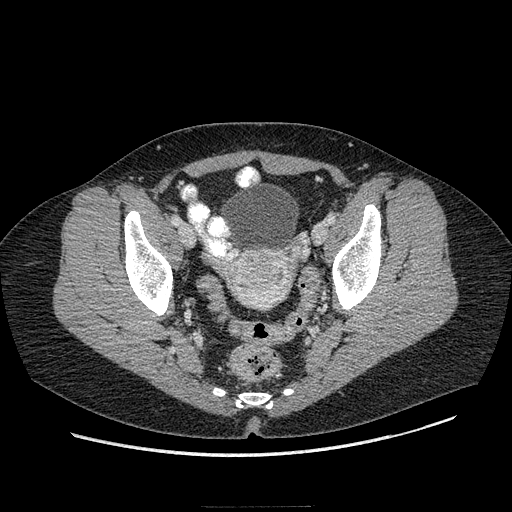 512x512. CT image.
colon tumor: box(231, 346, 253, 380)